Abdomen. CT scan slice. Slice 28/134. 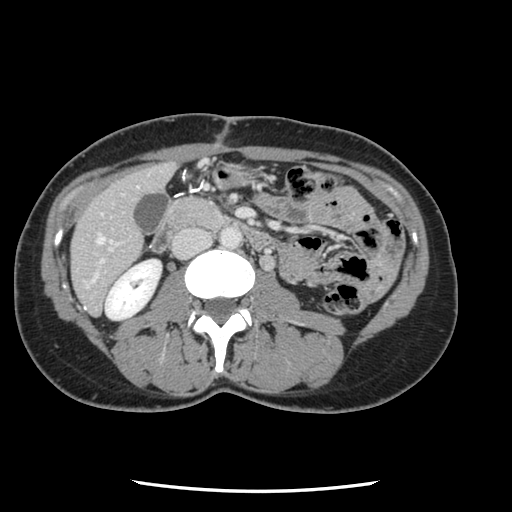
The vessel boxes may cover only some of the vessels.
hepatic_vessel:
  - l=109, t=240, r=113, b=249
  - l=92, t=273, r=96, b=280
  - l=96, t=234, r=103, b=244
  - l=99, t=259, r=102, b=264